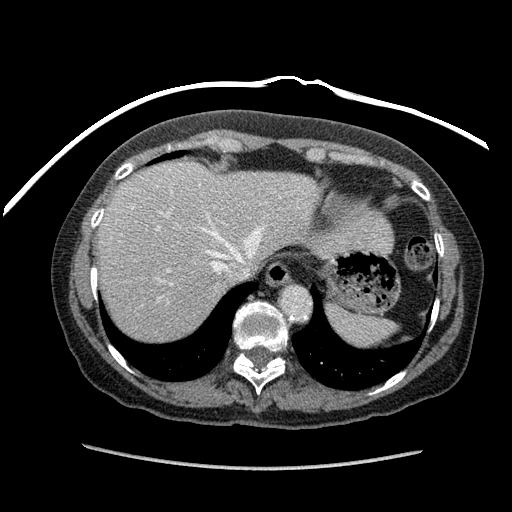 CT scan slice, Image size 512x512

Annotated regions:
• liver: box=[96, 162, 391, 343]